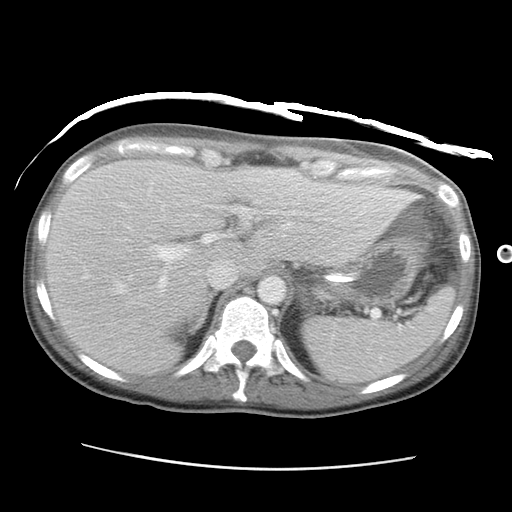

Computed tomography | Liver
Liver: bounding box 45,159,421,375.